Computed tomography
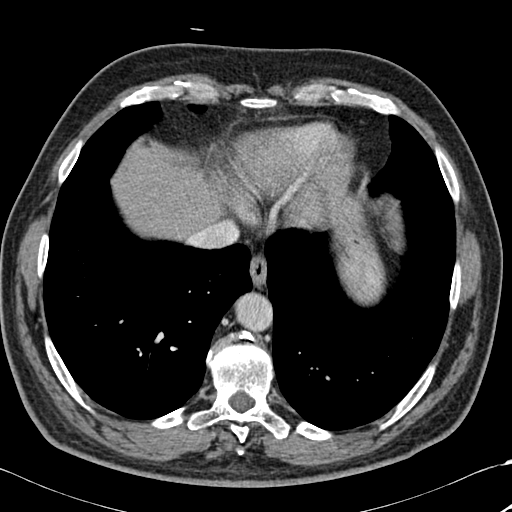
Segmented structures:
• bone: <bbox>38, 235, 48, 274</bbox>, <bbox>385, 367, 433, 426</bbox>, <bbox>121, 81, 182, 106</bbox>, <bbox>152, 409, 183, 428</bbox>, <bbox>59, 142, 80, 181</bbox>, <bbox>46, 339, 84, 405</bbox>, <bbox>188, 331, 289, 442</bbox>, <bbox>296, 422, 330, 439</bbox>, <bbox>245, 99, 267, 107</bbox>, <bbox>450, 266, 460, 307</bbox>, <bbox>436, 150, 458, 200</bbox>, <bbox>349, 89, 397, 113</bbox>
• lung: <bbox>43, 101, 252, 419</bbox>, <bbox>264, 115, 455, 430</bbox>, <bbox>188, 104, 207, 113</bbox>
• liver: <bbox>113, 148, 219, 239</bbox>